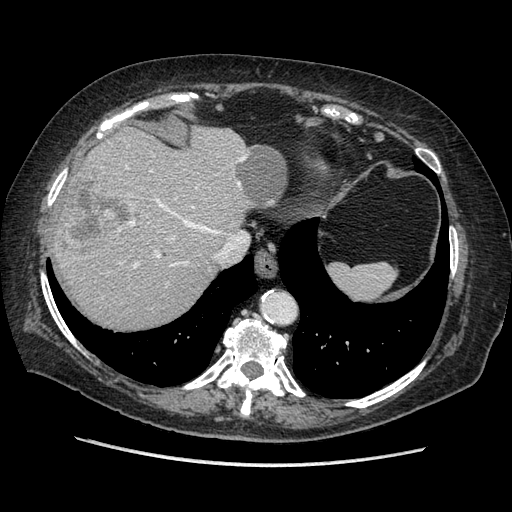

Image size 512x512. CT slice. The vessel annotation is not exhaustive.
hepatic_vessel:
  - [125,164,127,166]
  - [182,219,195,226]
  - [207,230,213,232]
  - [171,263,174,264]
  - [155,252,158,255]
  - [155,198,163,206]
liver_tumor:
  - [57,176,137,253]